FLAIR magnetic resonance.
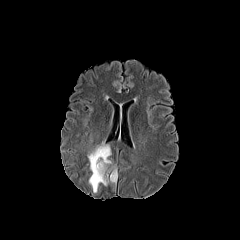
T1-weighted MR image.
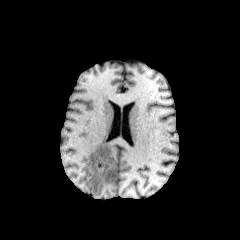
Post-contrast T1-weighted MRI.
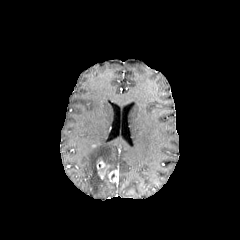
T2-weighted magnetic resonance.
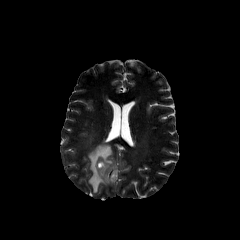
Enhancing tumor = l=97, t=161, r=109, b=179; l=108, t=170, r=117, b=182.
Edema = l=86, t=143, r=113, b=192.
Non-enhancing tumor core = l=103, t=169, r=110, b=183.